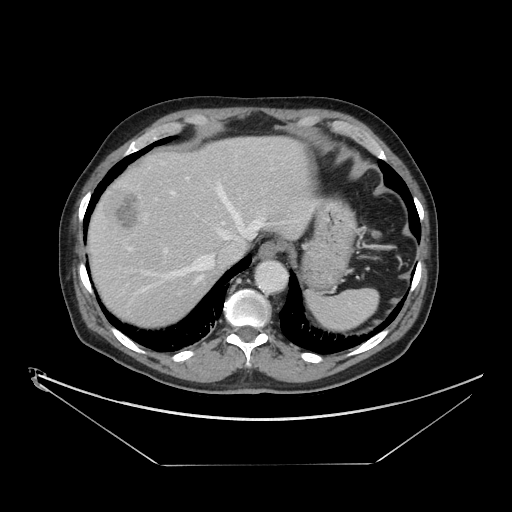 CT image
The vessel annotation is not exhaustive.
13 hepatic vessel regions are bounded by <bbox>187, 177, 188, 178</bbox>, <bbox>219, 230, 231, 239</bbox>, <bbox>145, 215, 146, 218</bbox>, <bbox>222, 222, 224, 224</bbox>, <bbox>196, 275, 203, 281</bbox>, <bbox>216, 182, 263, 236</bbox>, <bbox>127, 247, 130, 249</bbox>, <bbox>164, 249, 166, 253</bbox>, <bbox>236, 238, 238, 239</bbox>, <bbox>134, 288, 145, 293</bbox>, <bbox>171, 191, 174, 194</bbox>, <bbox>163, 255, 213, 277</bbox>, <bbox>141, 271, 149, 273</bbox>. The liver tumor is at <bbox>103, 187, 144, 231</bbox>.